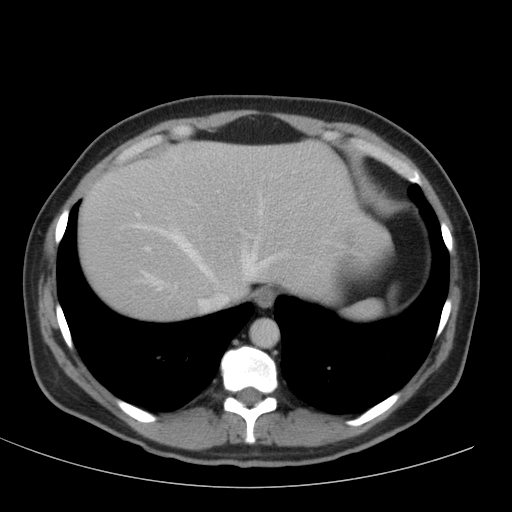
Computed tomography

The liver is bounded by <bbox>81, 141, 386, 318</bbox>.